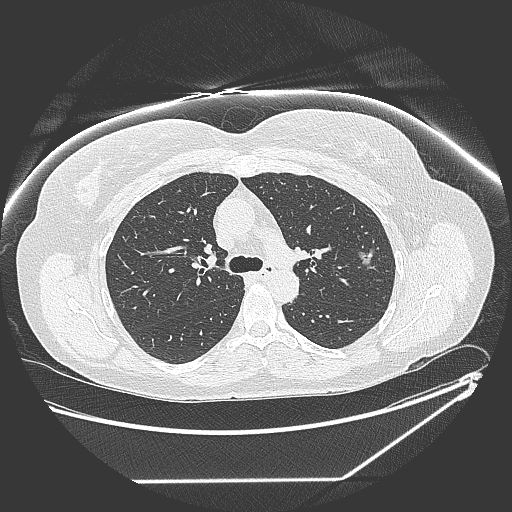 Chest. CT scan slice.
{"lung_tumor": ["x1=357 y1=248 x2=373 y2=266"]}